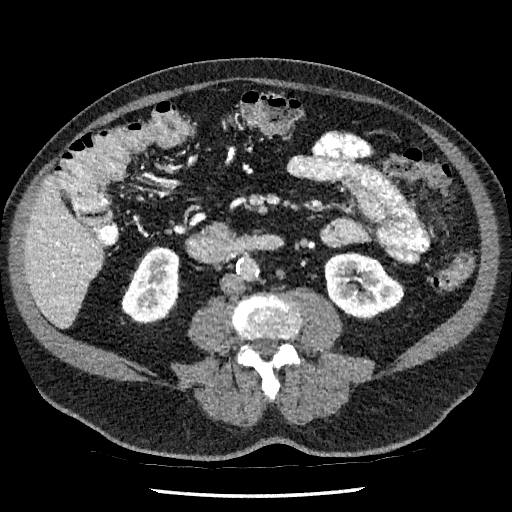
Image size 512x512. Computed tomography.

{
  "kidney": [
    "l=325, t=254, r=402, b=316",
    "l=122, t=250, r=178, b=322"
  ],
  "liver": [
    "l=25, t=178, r=102, b=327"
  ]
}